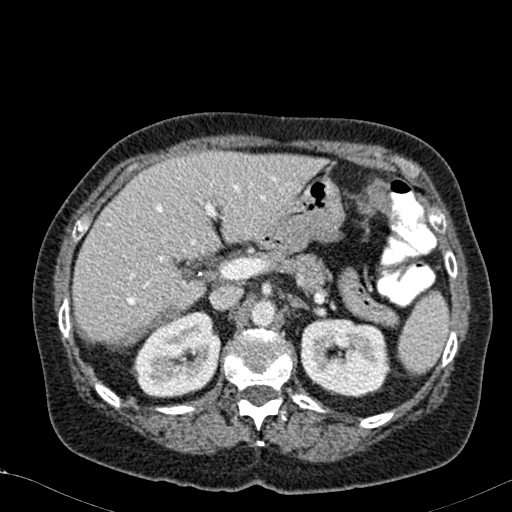

512x512, CT slice
liver: bbox(73, 152, 327, 346) | kidney: bbox(135, 312, 219, 396); bbox(301, 319, 388, 396) | hepatic lesion: bbox(149, 306, 178, 326)